Brain, Slice index 51
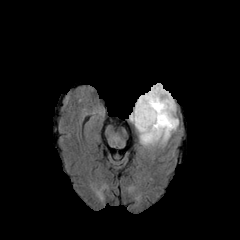
FLAIR magnetic resonance.
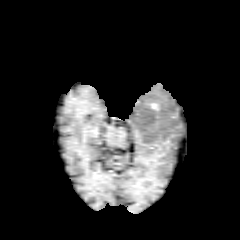
T1-weighted MRI of the same slice.
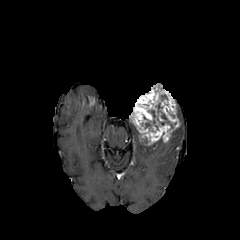
Post-contrast T1-weighted MRI.
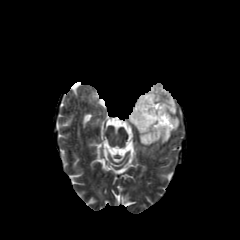
Same slice, T2-weighted MR image.
<segmentation>
  <non-enhancing_tumor_core>x1=145, y1=102, x2=169, y2=131</non-enhancing_tumor_core>
  <edema>x1=136, y1=128, x2=168, y2=148</edema>
  <enhancing_tumor>x1=131, y1=84, x2=178, y2=144</enhancing_tumor>
</segmentation>